CT slice | Abdomen

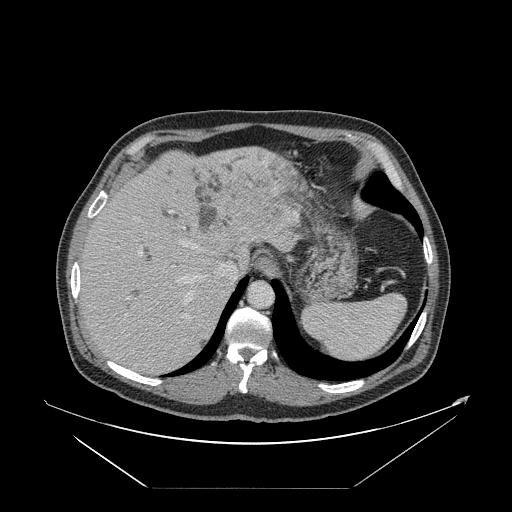

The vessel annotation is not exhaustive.
14 hepatic vessel regions appear at (169,211,173,212), (253,237,255,238), (137,219,139,220), (181,313,189,319), (212,262,237,283), (183,290,194,305), (171,266,174,268), (179,239,201,250), (124,313,127,317), (180,226,184,228), (126,297,130,300), (177,274,203,284), (138,246,142,255), (216,171,217,172).